CT | Field of view 330x330 mm
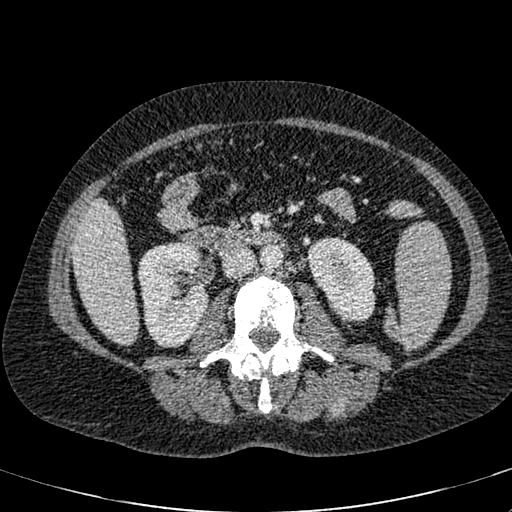
Kidney: bounding box 308,238,374,320; 138,243,207,346.
Liver: bounding box 73,201,137,342.